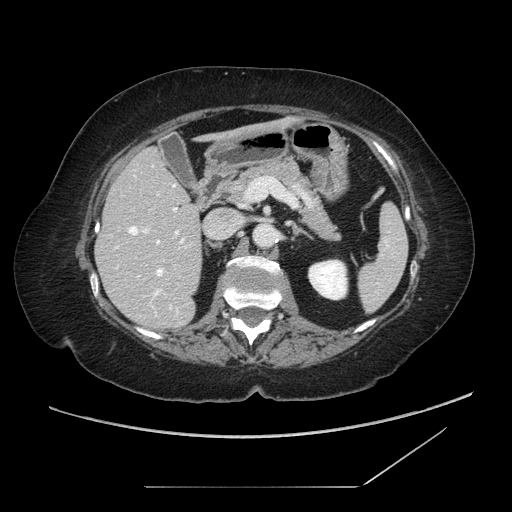 Computed tomography; Abdomen

The pancreas lies within <box>216,154,341,242</box>.